Slice 444 of 811, 512x512 px, CT image
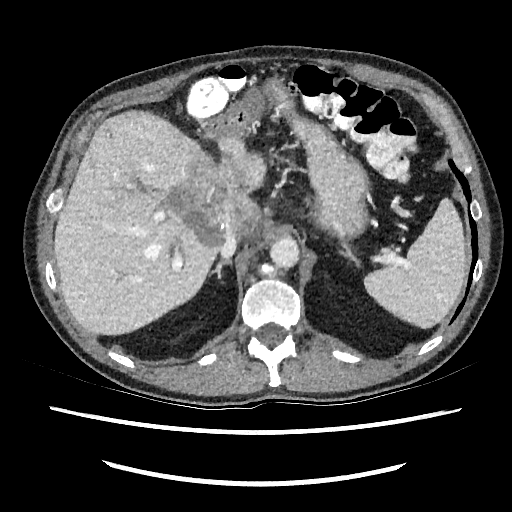 Liver — <bbox>219, 137, 265, 199</bbox>, <bbox>224, 201, 260, 237</bbox>, <bbox>54, 110, 220, 333</bbox>.
Hepatic lesion — <bbox>159, 151, 258, 245</bbox>.